FLAIR MRI.
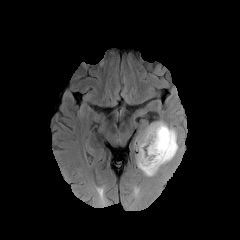
T1-weighted MR.
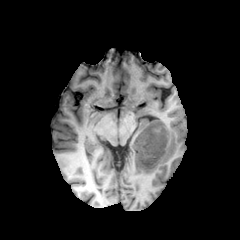
Post-contrast T1-weighted MRI.
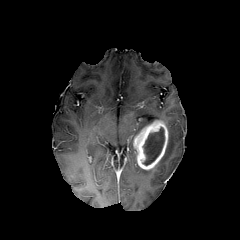
T2-weighted magnetic resonance.
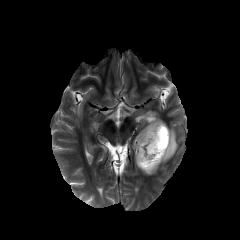
240x240
Enhancing tumor = [x1=133, y1=120, x2=168, y2=170].
Edema = [x1=135, y1=119, x2=179, y2=176].
Non-enhancing tumor core = [x1=143, y1=127, x2=164, y2=165].